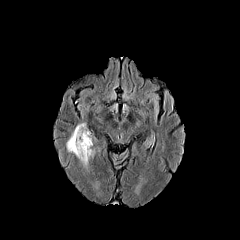
FLAIR MRI.
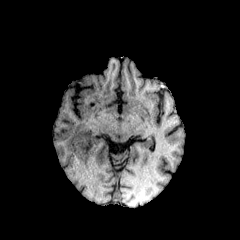
T1-weighted MR.
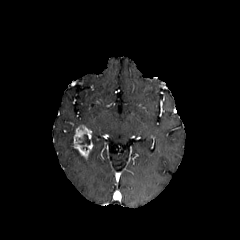
Post-contrast T1-weighted MR.
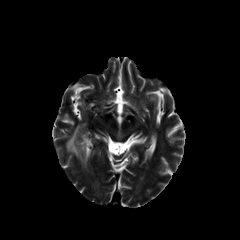
T2-weighted MRI.
{"edema": ["65,131,101,169"], "enhancing_tumor": ["73,124,92,160"], "non-enhancing_tumor_core": ["78,134,90,150"]}